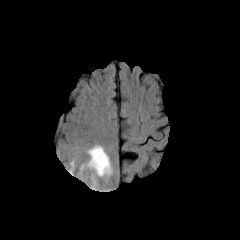
FLAIR MR.
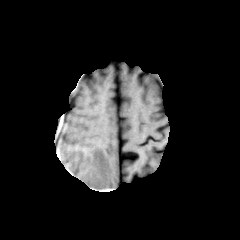
T1-weighted MR image of the same slice.
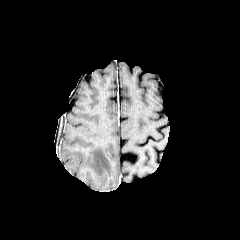
Post-contrast T1-weighted magnetic resonance.
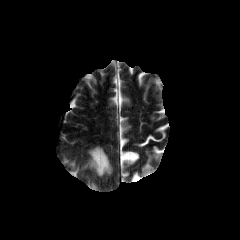
T2-weighted magnetic resonance.
Image size 240x240
{"edema": ["(x1=81, y1=146, x2=112, y2=188)"]}